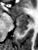 38x50 px | Magnetic resonance
Posterior hippocampus at box=[16, 25, 27, 34].
Anterior hippocampus at box=[16, 15, 28, 24].